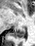
MRI slice | 35x46 | Hippocampus
Posterior hippocampus: <bbox>11, 27, 26, 38</bbox>.